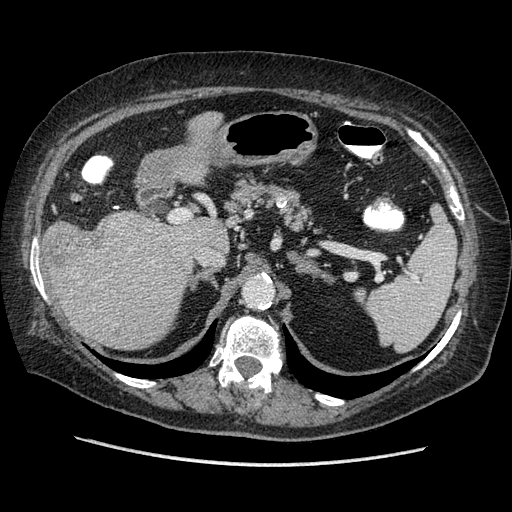 Abdomen. 512x512 px. CT slice.

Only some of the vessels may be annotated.
Liver tumor — x1=45, y1=222, x2=110, y2=258.